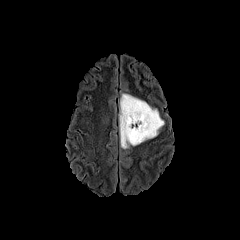
FLAIR magnetic resonance.
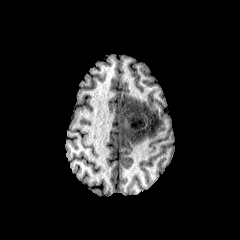
T1-weighted MR.
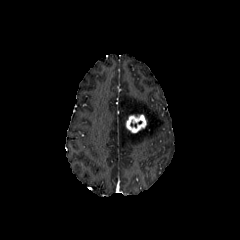
Post-contrast T1-weighted MR.
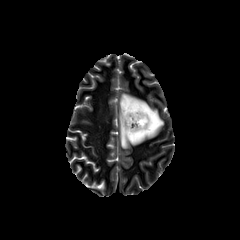
T2-weighted MR.
Head
enhancing_tumor:
  - (x1=125, y1=113, x2=148, y2=133)
edema:
  - (x1=120, y1=94, x2=164, y2=148)